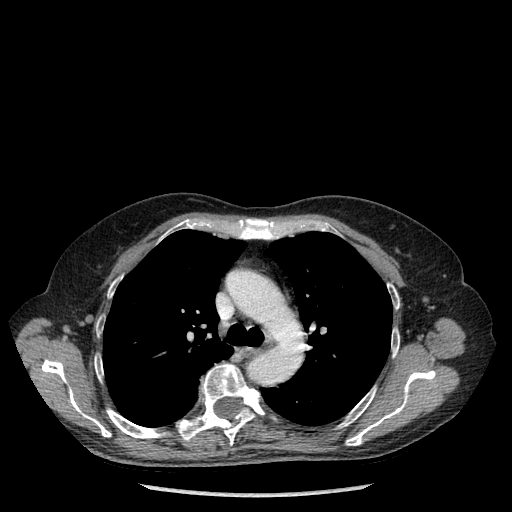
Thorax; CT scan slice
{"lung": ["103, 229, 263, 426", "262, 231, 392, 425"], "bone": ["345, 370, 435, 445", "387, 283, 399, 309", "41, 359, 111, 437", "391, 328, 399, 357", "107, 280, 115, 297", "321, 223, 336, 233", "337, 386, 376, 428", "96, 318, 103, 336", "106, 364, 266, 445", "159, 219, 195, 240", "94, 356, 103, 381", "234, 219, 281, 239"]}